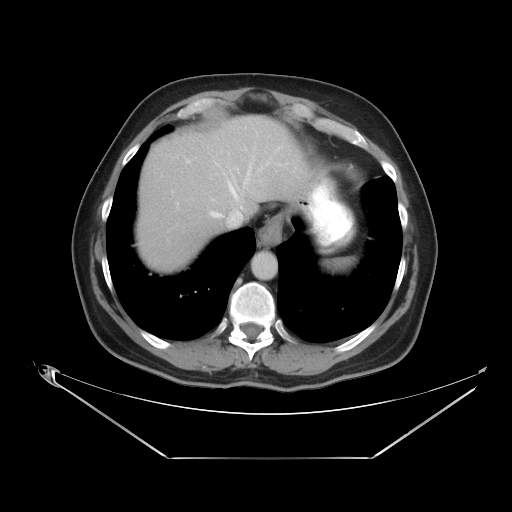

Computed tomography. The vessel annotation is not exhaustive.
hepatic vessel: [x1=248, y1=172, x2=248, y2=175], [x1=227, y1=182, x2=238, y2=201], [x1=245, y1=178, x2=247, y2=182], [x1=211, y1=213, x2=219, y2=216]